Head, 240x240, Slice index 83
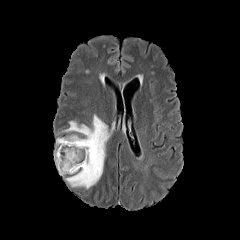
FLAIR MR.
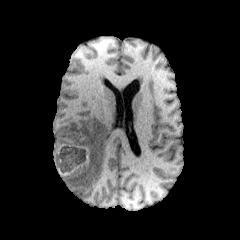
T1-weighted MRI.
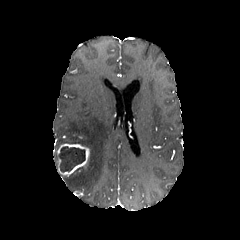
Post-contrast T1-weighted MRI of the same slice.
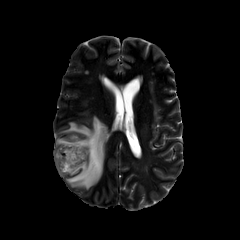
T2-weighted magnetic resonance of the same slice.
The non-enhancing tumor core is at rect(59, 146, 85, 172). The edema appears at rect(55, 114, 111, 189). The enhancing tumor is bounded by rect(56, 143, 89, 175).